Slice 137 of 216, 512x512 px, CT slice 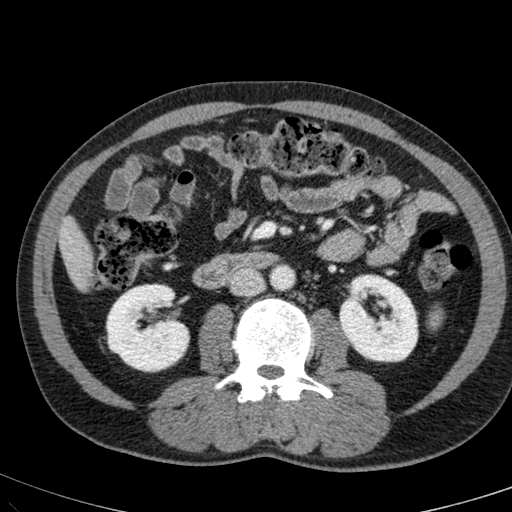
The liver appears at (58,218,91,285). 2 kidney regions are located at (340,275,416,360), (107,285,187,370).